240x240 | Head | Slice index 71
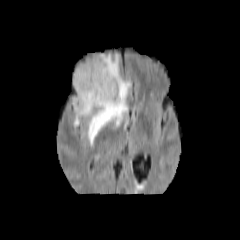
FLAIR magnetic resonance.
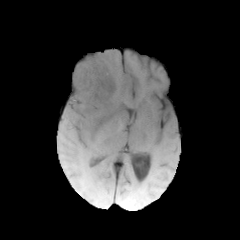
Same slice, T1-weighted MR.
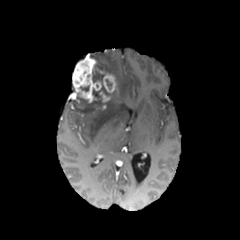
Post-contrast T1-weighted MR image of the same slice.
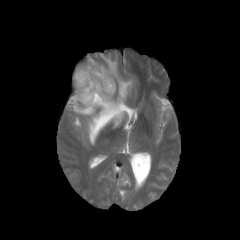
Same slice, T2-weighted MR image.
Edema = 71:53:132:142.
Enhancing tumor = 69:54:115:103, 95:91:110:110.
Non-enhancing tumor core = 93:71:103:81, 90:55:112:72, 68:89:102:113, 101:80:118:98.